240x240.
FLAIR MR image.
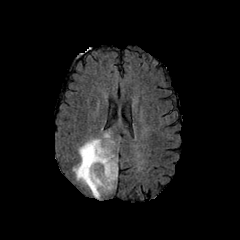
T1-weighted MR image.
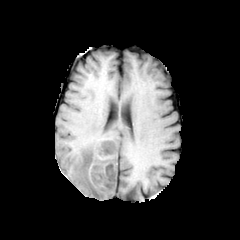
Post-contrast T1-weighted MRI.
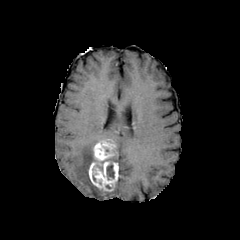
T2-weighted MR image.
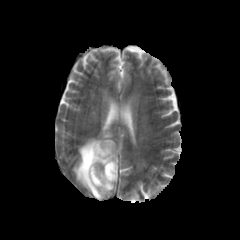
Edema: bounding box left=73, top=138, right=103, bottom=198; left=103, top=132, right=110, bottom=138.
Enhancing tumor: bounding box left=88, top=139, right=118, bottom=192.
Non-enhancing tumor core: bounding box left=107, top=165, right=114, bottom=177.